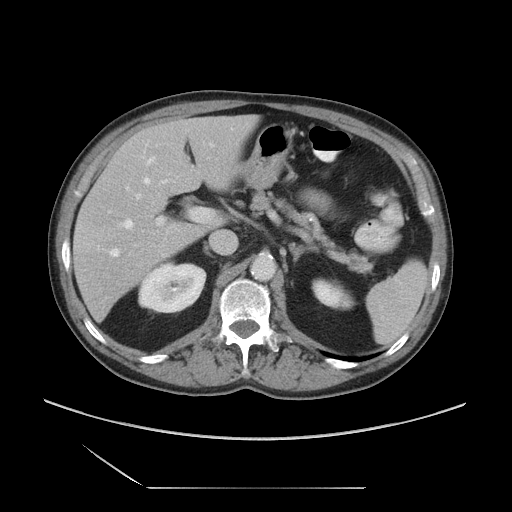

Abdomen | CT slice
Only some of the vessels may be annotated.
Findings:
- hepatic vessel: (x1=210, y1=143, x2=214, y2=146), (x1=136, y1=194, x2=140, y2=198), (x1=157, y1=218, x2=163, y2=225), (x1=144, y1=178, x2=149, y2=183), (x1=110, y1=249, x2=118, y2=256), (x1=146, y1=157, x2=153, y2=165), (x1=161, y1=180, x2=166, y2=183), (x1=192, y1=208, x2=201, y2=222), (x1=123, y1=219, x2=132, y2=228)